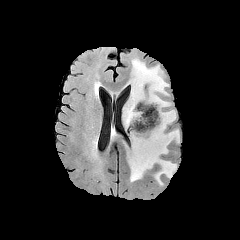
FLAIR magnetic resonance.
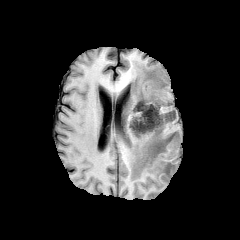
T1-weighted MRI.
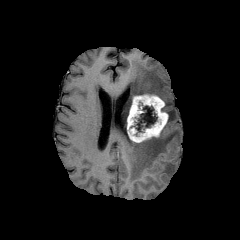
Post-contrast T1-weighted magnetic resonance of the same slice.
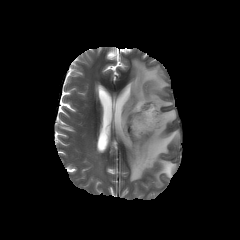
T2-weighted MR.
Image size 240x240
Non-enhancing tumor core at x1=126 y1=103 x2=157 y2=139, x1=153 y1=143 x2=165 y2=153.
Enhancing tumor at x1=127 y1=95 x2=168 y2=141.
Edema at x1=122 y1=58 x2=171 y2=130, x1=128 y1=110 x2=179 y2=184.